Prostate
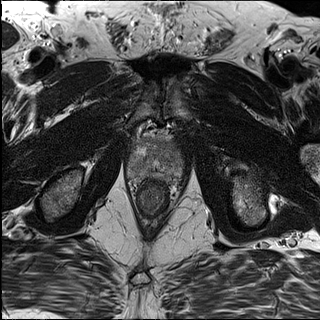
T2-weighted magnetic resonance.
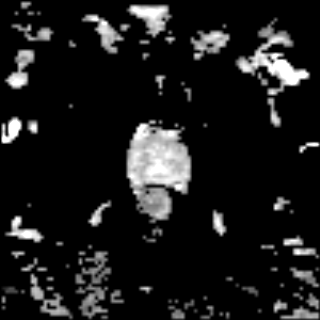
ADC MR of the same slice.
prostate_transition_zone:
  - {"x1": 126, "y1": 142, "x2": 185, "y2": 180}